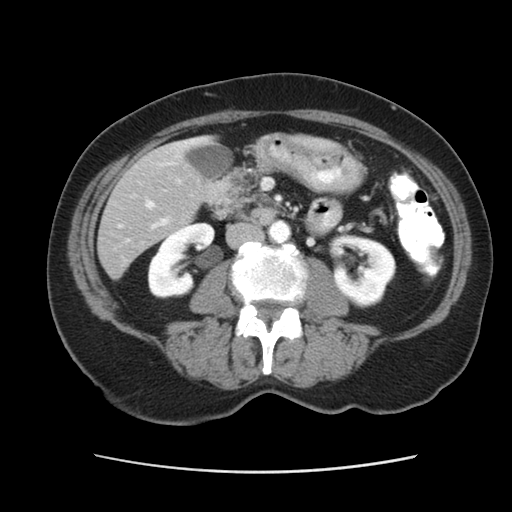 Image size 512x512 | CT slice
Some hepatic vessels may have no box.
4 hepatic vessel regions are bounded by 178:181:180:183, 151:219:168:229, 119:226:122:227, 147:202:153:208.